320x320 px, Image width 400 mm, MR, Heart
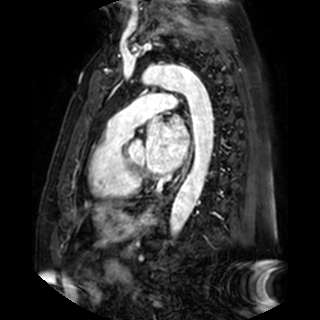 Left atrium — left=146, top=117, right=188, bottom=173.